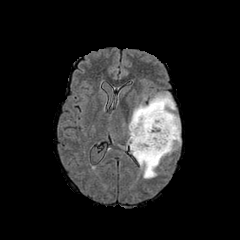
FLAIR MR.
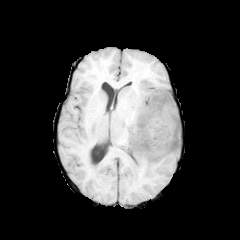
Same slice, T1-weighted MRI.
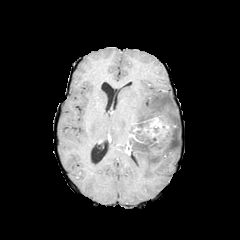
Same slice, post-contrast T1-weighted magnetic resonance.
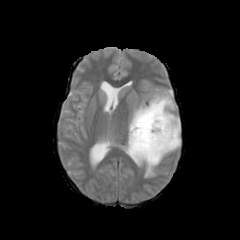
Same slice, T2-weighted MR image.
Brain
Edema: bounding box l=128, t=91, r=180, b=178.
Non-enhancing tumor core: bounding box l=128, t=105, r=177, b=155.
Enhancing tumor: bounding box l=129, t=116, r=169, b=143.